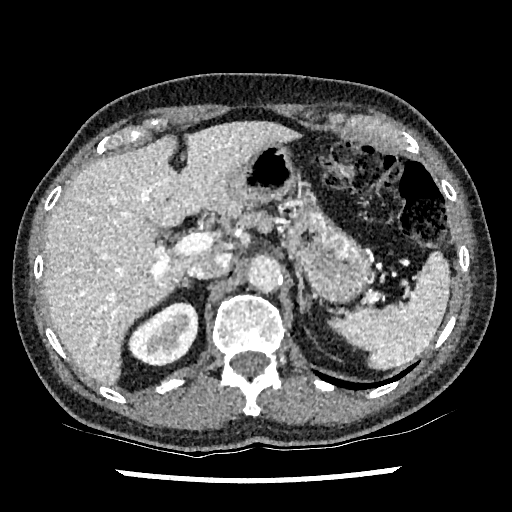 CT
The kidney is located at 130:304:196:364. The liver is at 45:122:300:384.